FLAIR magnetic resonance.
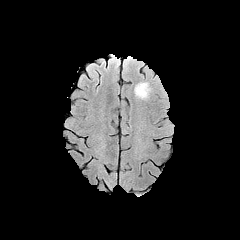
T1-weighted MRI.
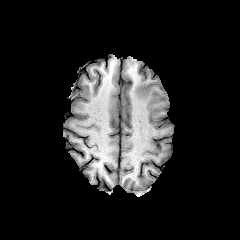
Post-contrast T1-weighted MR image.
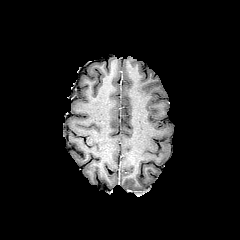
T2-weighted MR image.
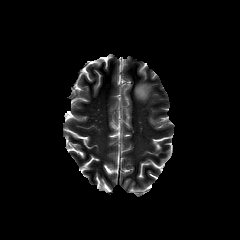
Head, 240x240
Edema = (134,82,152,100).